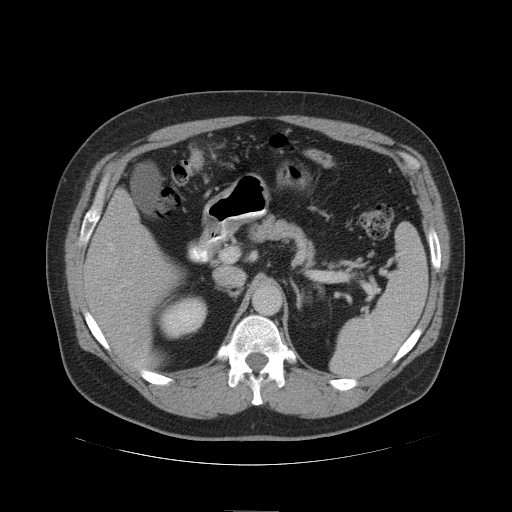

CT.
colon tumor: 190:149:202:170